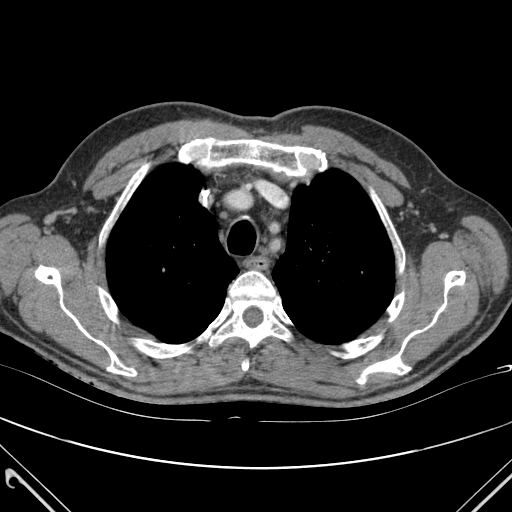

CT
lung:
  - {"x1": 106, "y1": 163, "x2": 238, "y2": 343}
  - {"x1": 272, "y1": 168, "x2": 394, "y2": 343}
bone:
  - {"x1": 198, "y1": 271, "x2": 291, "y2": 347}
  - {"x1": 135, "y1": 339, "x2": 189, "y2": 358}
  - {"x1": 357, "y1": 271, "x2": 465, "y2": 383}
  - {"x1": 99, "y1": 288, "x2": 116, "y2": 321}
  - {"x1": 372, "y1": 191, "x2": 404, "y2": 255}
  - {"x1": 179, "y1": 138, "x2": 326, "y2": 175}
  - {"x1": 387, "y1": 292, "x2": 403, "y2": 321}
  - {"x1": 242, "y1": 361, "x2": 248, "y2": 370}
  - {"x1": 344, "y1": 336, "x2": 381, "y2": 358}
  - {"x1": 35, "y1": 266, "x2": 136, "y2": 376}
  - {"x1": 100, "y1": 164, "x2": 148, "y2": 240}